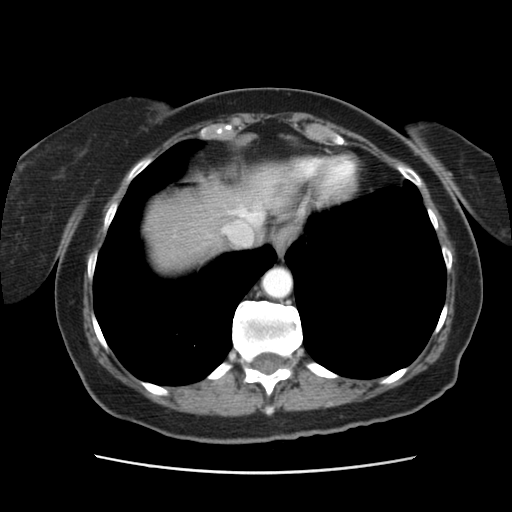 512x512. Abdomen. Computed tomography. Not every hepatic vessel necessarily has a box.
Liver tumor = x1=267 y1=175 x2=298 y2=205.
Hepatic vessel = x1=223 y1=205 x2=262 y2=245.